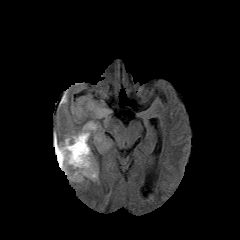
FLAIR MR image.
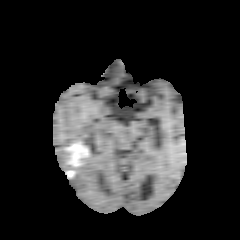
T1-weighted MR image of the same slice.
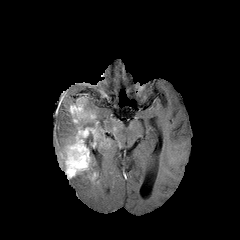
Post-contrast T1-weighted MR image of the same slice.
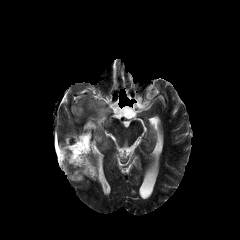
T2-weighted MR image of the same slice.
240x240
* non-enhancing tumor core: left=55, top=140, right=66, bottom=154; left=85, top=131, right=97, bottom=156
* edema: left=82, top=101, right=108, bottom=127; left=59, top=130, right=77, bottom=144; left=71, top=140, right=111, bottom=182
* enhancing tumor: left=57, top=122, right=108, bottom=179